MRI slice; 35x56 px

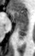 anterior hippocampus: 10,10,28,23 | posterior hippocampus: 17,24,28,39